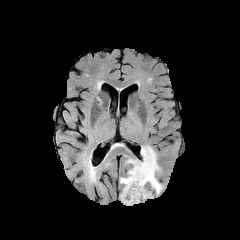
FLAIR magnetic resonance.
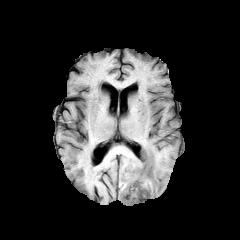
T1-weighted MR of the same slice.
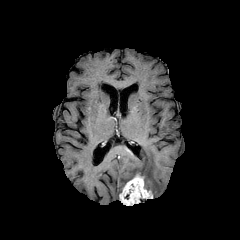
Post-contrast T1-weighted magnetic resonance of the same slice.
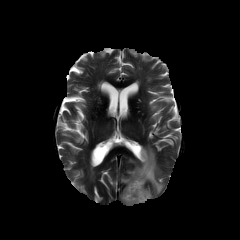
T2-weighted magnetic resonance of the same slice.
Brain
edema:
  - x1=120, y1=145, x2=163, y2=194
enhancing_tumor:
  - x1=120, y1=173, x2=152, y2=205